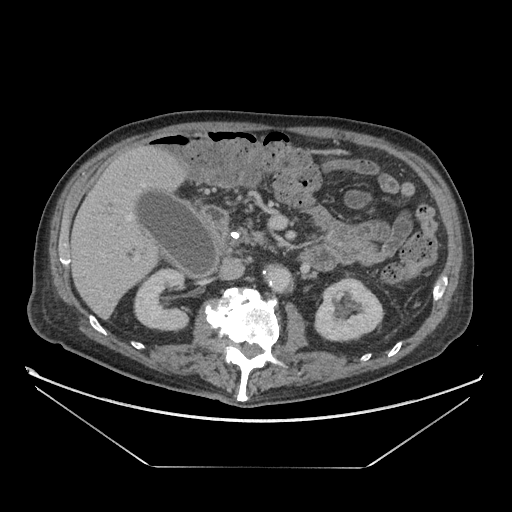

CT. Abdomen.
Pancreas — 233,228,266,246.
Pancreatic tumor — 255,233,262,241.